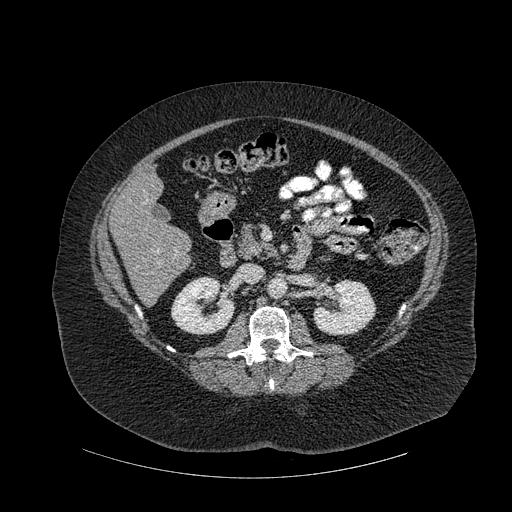

CT image
Bone at [228, 306, 312, 364].
Kidney at [314, 280, 374, 334], [172, 277, 233, 333].
Liver at [110, 173, 191, 300].